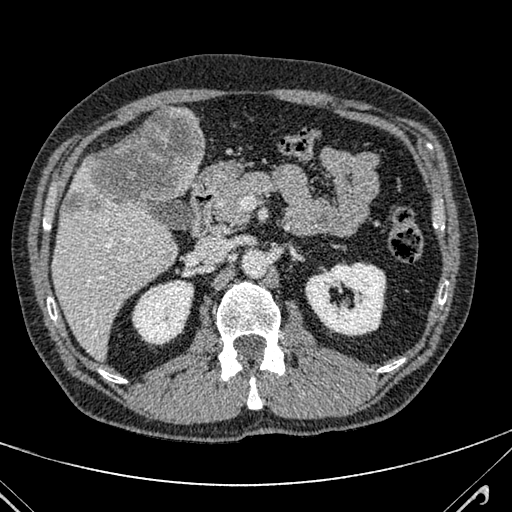
CT image.

Liver = (51,201,177,358), (169,157,200,197), (169,108,195,121), (70,156,97,196).
Hepatic lesion = (62,108,202,213).